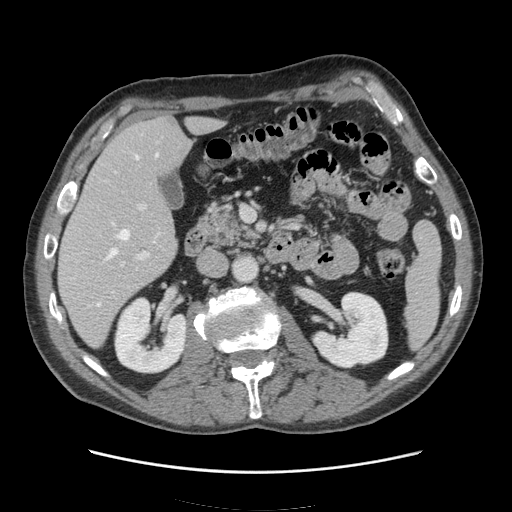
Computed tomography
The spleen is located at rect(406, 221, 441, 347).